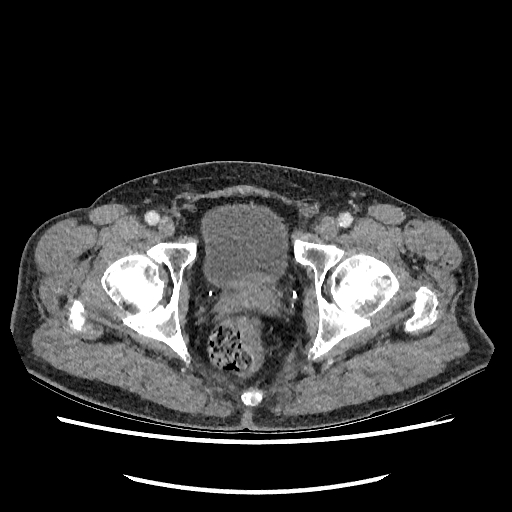 512x512, Pelvis, Computed tomography
The urinary bladder is located at [x1=201, y1=204, x2=287, y2=295].